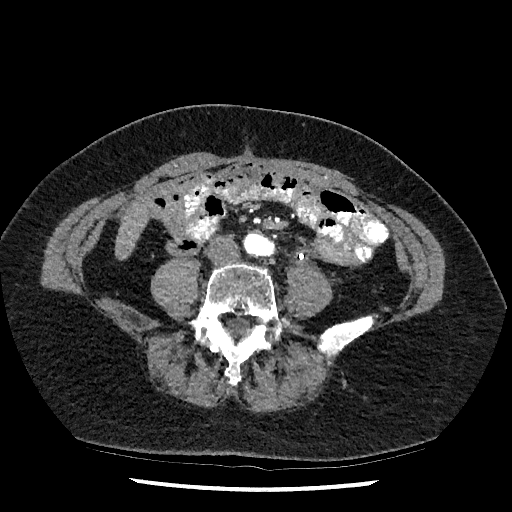

512x512 px, Abdomen, CT image
The liver is located at (x1=116, y1=202, x2=147, y2=258).